512x512. Field of view 369x369 mm. Slice 83 of 816. CT slice. Pelvis. 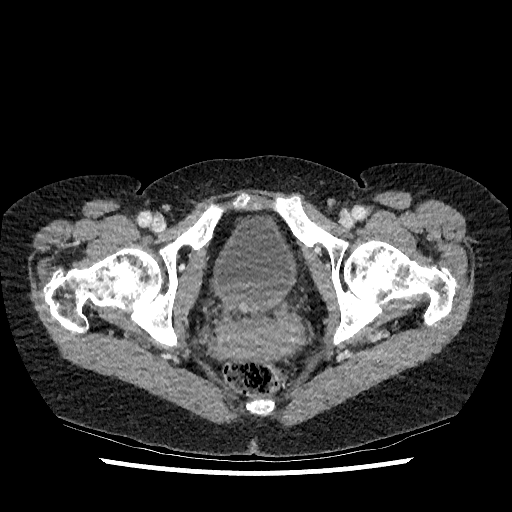 urinary_bladder:
  - 212 213 298 298